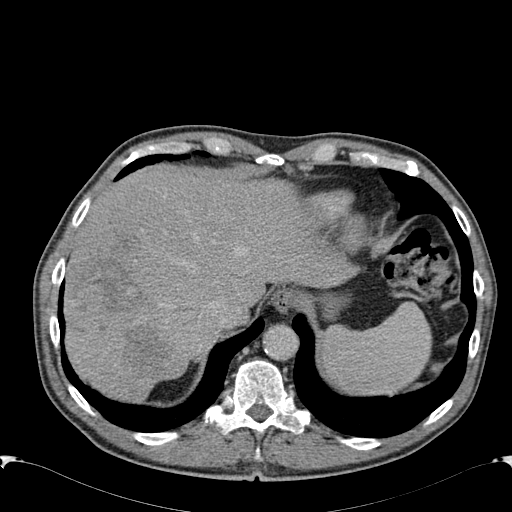
CT. The liver is at bbox=[64, 166, 359, 399]. 2 focal liver lesion regions are bounded by bbox=[124, 325, 169, 374]; bbox=[69, 236, 143, 310].